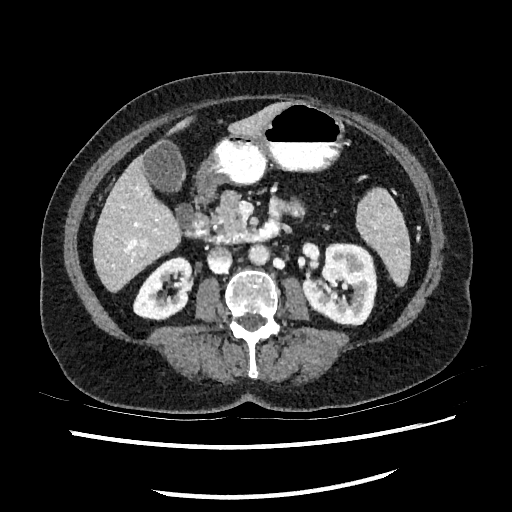
CT scan slice
kidney:
  - (left=303, top=244, right=375, bottom=323)
  - (left=134, top=258, right=190, bottom=318)
liver:
  - (left=229, top=102, right=288, bottom=135)
  - (left=94, top=155, right=180, bottom=290)